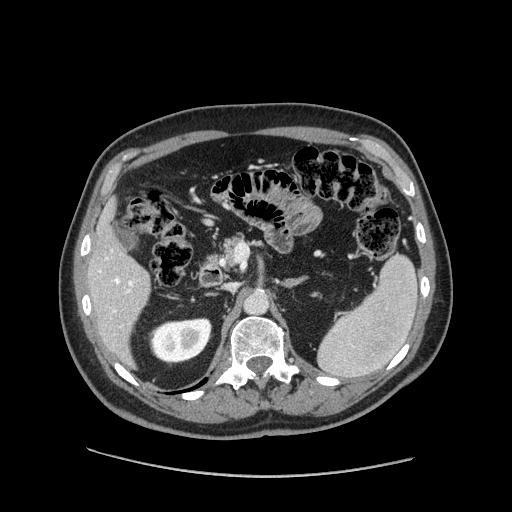 512x512. CT slice. • pancreas: rect(223, 236, 240, 261)